CT image. Field of view 404x404 mm.
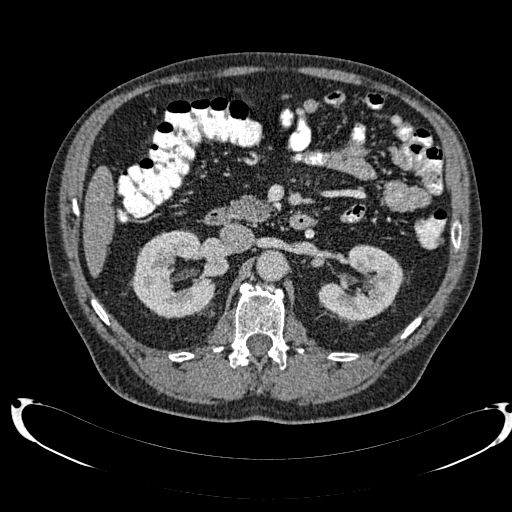

Kidney: (132,230,232,318), (318,245,402,322).
Liver: (83,166,113,274).